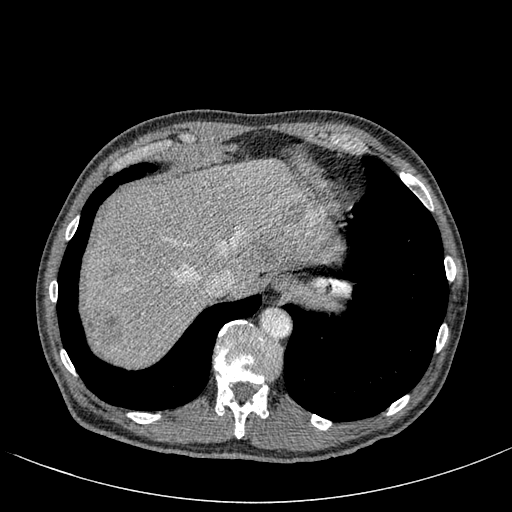 Image size 512x512. Computed tomography. Liver: (84, 320, 96, 346), (83, 159, 343, 366).
Hepatic lesion: (104, 267, 117, 281), (83, 306, 124, 348), (283, 199, 311, 223), (257, 249, 267, 257).